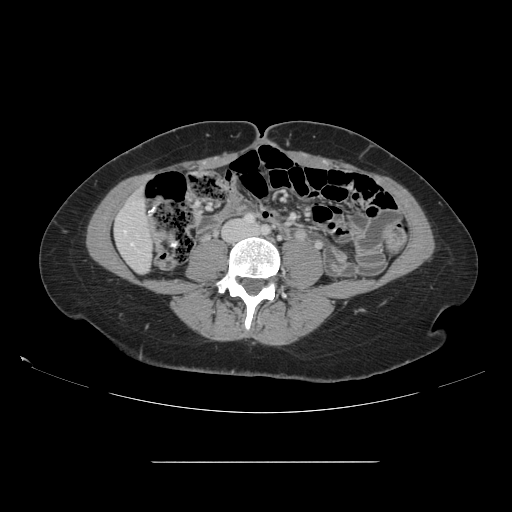 CT scan slice; Liver
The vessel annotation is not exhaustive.
Hepatic vessel = left=124, top=231, right=125, bottom=232; left=131, top=243, right=132, bottom=244.